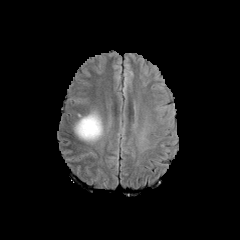
FLAIR MRI.
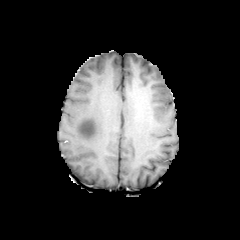
T1-weighted MRI.
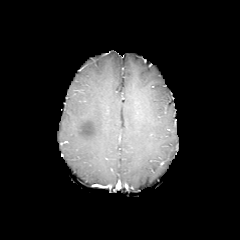
Same slice, post-contrast T1-weighted MR.
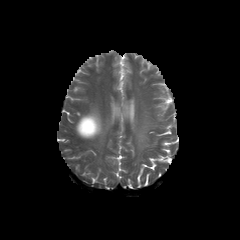
T2-weighted magnetic resonance.
Image size 240x240
Findings:
- edema: <bbox>73, 108, 104, 142</bbox>